FLAIR MR.
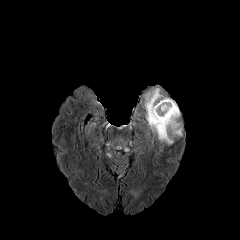
T1-weighted magnetic resonance.
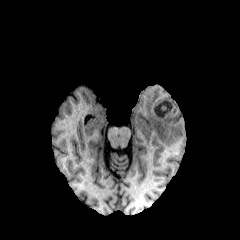
Post-contrast T1-weighted MRI.
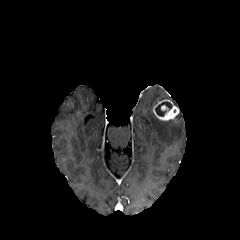
T2-weighted MR image.
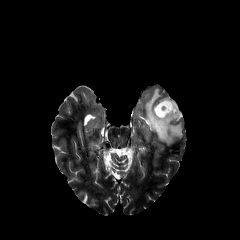
Head
non-enhancing_tumor_core:
  - bbox(155, 101, 172, 116)
enhancing_tumor:
  - bbox(152, 100, 179, 122)
edema:
  - bbox(142, 88, 182, 146)